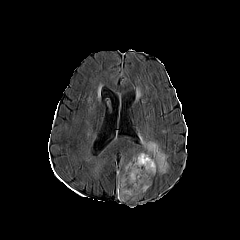
FLAIR MRI.
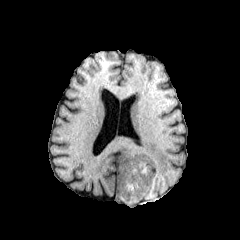
T1-weighted MR image.
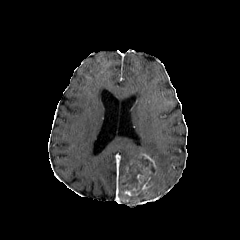
Post-contrast T1-weighted MR image.
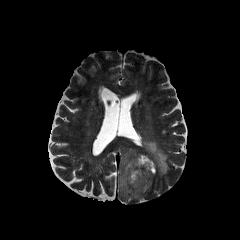
Same slice, T2-weighted MR.
Image size 240x240 | Brain
• edema: (left=138, top=133, right=168, bottom=174)
• non-enhancing tumor core: (left=121, top=156, right=154, bottom=189)
• enhancing tumor: (left=118, top=153, right=156, bottom=202)